FLAIR MR.
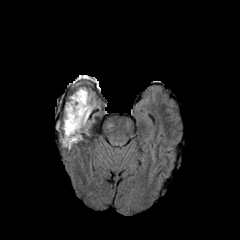
T1-weighted MR.
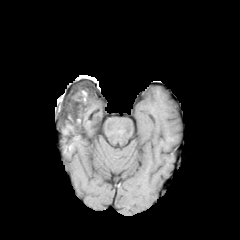
Post-contrast T1-weighted magnetic resonance.
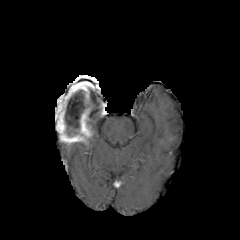
T2-weighted MRI.
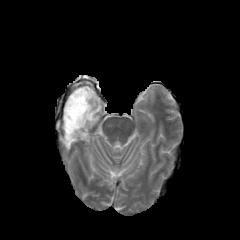
Head
<segmentation>
  <edema>box(68, 110, 89, 139); box(69, 91, 82, 109); box(61, 127, 72, 145); box(82, 86, 94, 113)</edema>
  <non-enhancing_tumor_core>box(66, 101, 84, 126)</non-enhancing_tumor_core>
</segmentation>